Abdomen; CT image
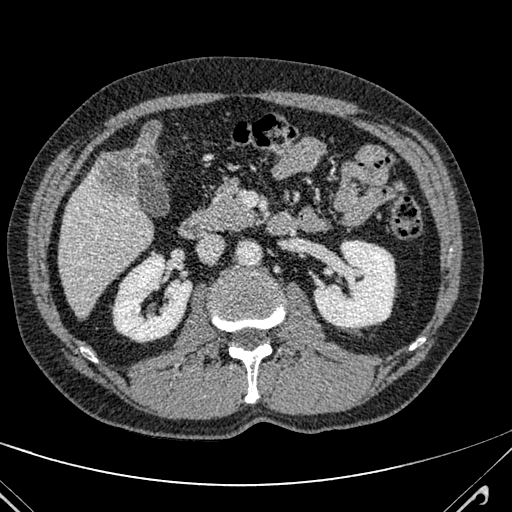
{
  "focal_liver_lesion": [
    "98:122:161:195"
  ],
  "liver": [
    "60:155:151:317"
  ]
}